CT slice; Slice 32 of 85
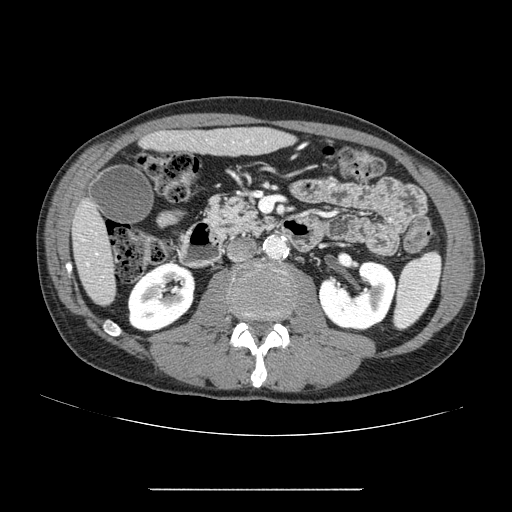 pancreas: (206,196,273,238)